Hippocampus, Slice index 22, MRI slice 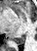

posterior_hippocampus:
  - <box>11,37,23,44</box>
  - <box>25,33,25,36</box>